CT image | Image size 512x512

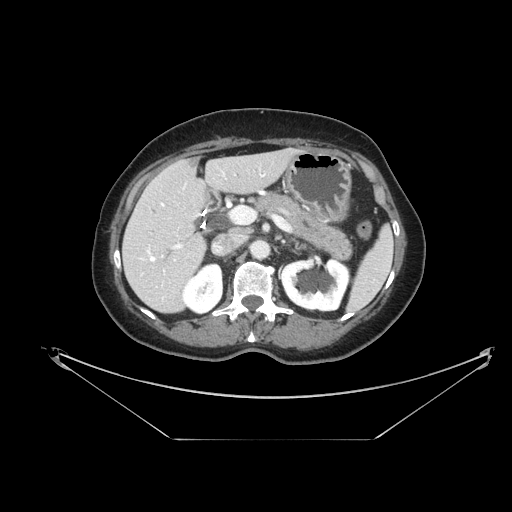

Pancreas — (256,193,353,260).